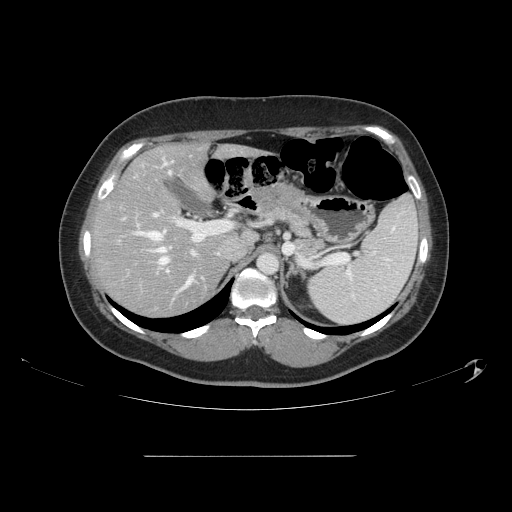

Liver | CT image
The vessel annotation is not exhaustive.
Findings:
• hepatic vessel: bbox(169, 171, 170, 173); bbox(164, 230, 165, 232); bbox(151, 247, 165, 252); bbox(163, 159, 166, 164); bbox(134, 231, 143, 234); bbox(146, 231, 161, 239); bbox(153, 213, 157, 216); bbox(192, 237, 198, 241); bbox(166, 269, 168, 272); bbox(184, 278, 191, 287); bbox(159, 257, 167, 264); bbox(191, 250, 194, 254)